Abdomen. Slice 485/751. CT. Field of view 403x403 mm.
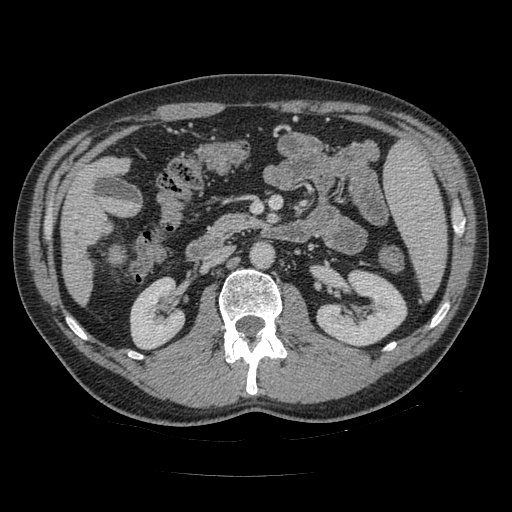

Annotated regions:
- pancreas: 210 213 262 239